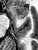

MR | 38x50 px | Medial temporal lobe
Annotated regions:
• anterior hippocampus: 12 6 27 18